Field of view 240x240 mm
FLAIR MR image.
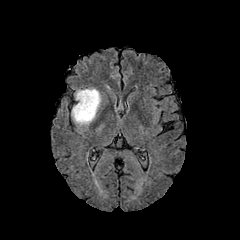
T1-weighted MRI.
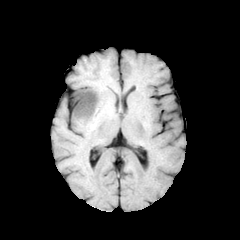
Post-contrast T1-weighted MR image.
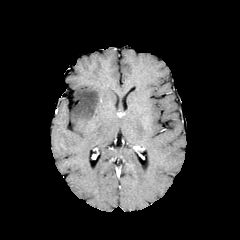
T2-weighted MR.
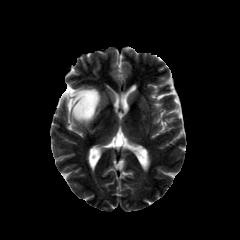
<segmentation>
  <edema>[72,88,100,124]</edema>
</segmentation>